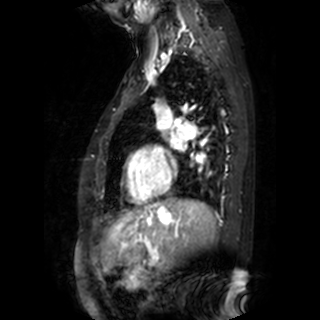 MR image | 320x320
- left atrium: (170,139,181,148)